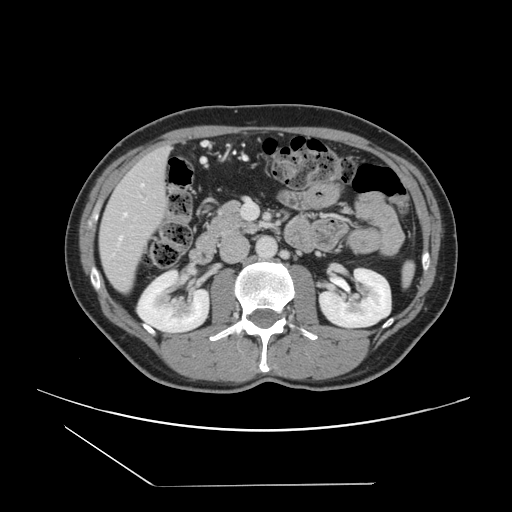
Liver | CT image | Image size 512x512
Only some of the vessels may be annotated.
hepatic_vessel:
  - rect(143, 199, 146, 202)
  - rect(117, 244, 118, 248)